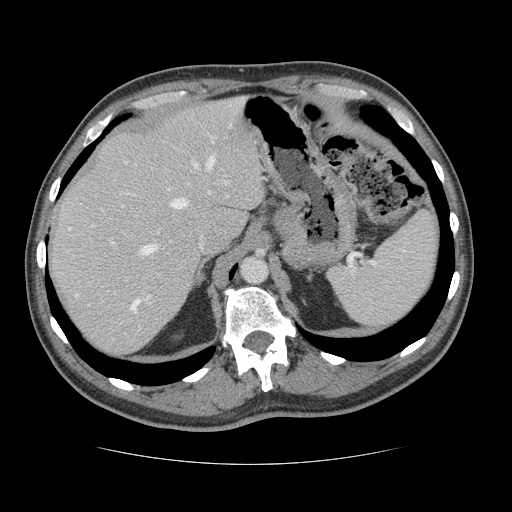

CT slice. 512x512 px. Abdomen.

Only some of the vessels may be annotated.
hepatic_vessel:
  - 141 245 155 253
  - 193 160 197 166
  - 223 181 227 183
  - 208 191 209 193
  - 157 230 158 232
  - 130 299 139 311
  - 76 293 78 295
  - 229 123 231 125
  - 143 294 150 302
  - 171 198 187 207
  - 211 137 212 142
  - 110 240 113 243
  - 207 156 213 167
  - 168 188 169 189
  - 125 161 126 163